FLAIR MRI.
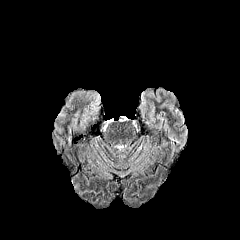
T1-weighted MR image.
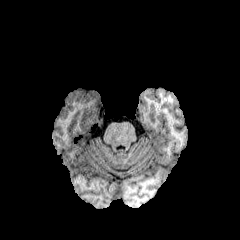
Post-contrast T1-weighted MRI.
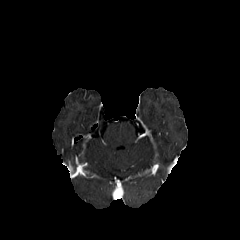
T2-weighted MRI.
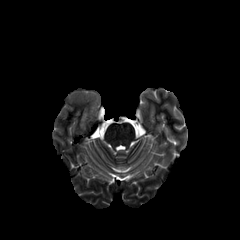
Brain
The edema lies within bbox=[86, 92, 99, 112].